512x512, Field of view 460 mm wide, 2.50 mm slice spacing, CT 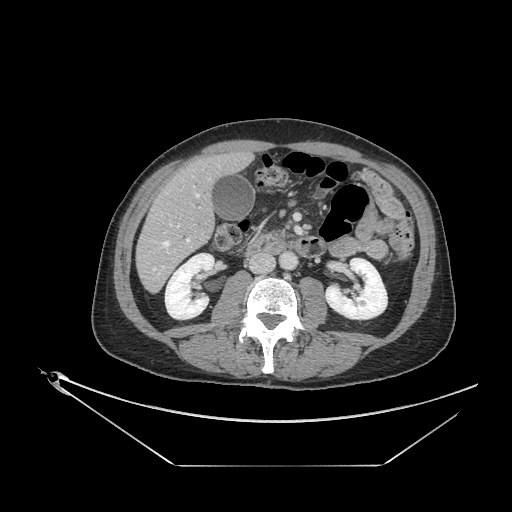

{"pancreas": ["box(275, 230, 289, 237)"]}